Abdomen. Computed tomography. 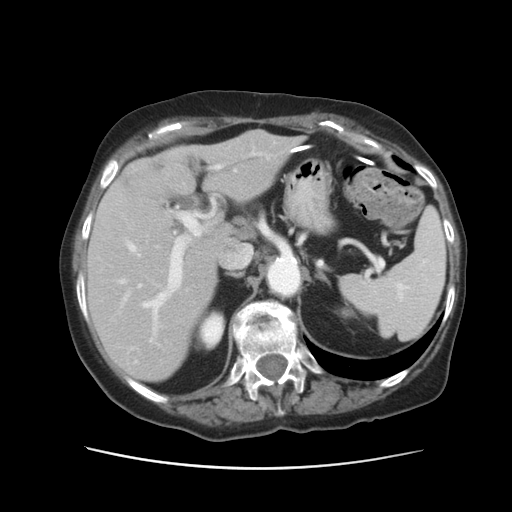 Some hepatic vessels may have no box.
Hepatic vessel at rect(117, 202, 119, 203); rect(251, 149, 271, 159); rect(126, 241, 139, 257); rect(118, 279, 125, 283); rect(120, 291, 129, 306); rect(213, 165, 221, 169); rect(126, 348, 135, 349); rect(134, 361, 136, 362); rect(140, 197, 214, 332); rect(149, 338, 156, 344); rect(138, 285, 140, 287).
Liver tumor at rect(122, 159, 168, 191).